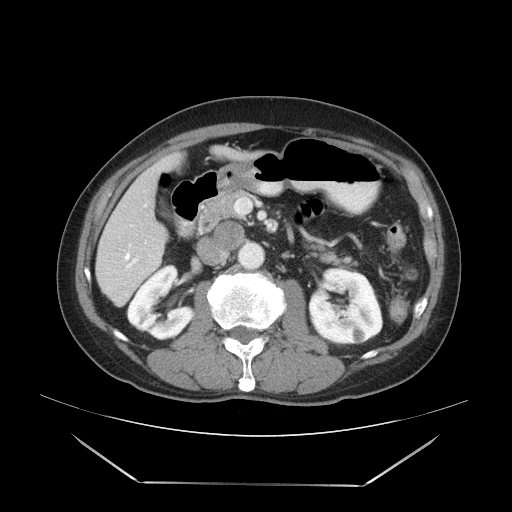

Abdomen | CT slice

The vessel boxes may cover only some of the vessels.
The hepatic vessel appears at bbox(124, 256, 139, 269).